240x240 px
FLAIR MR image.
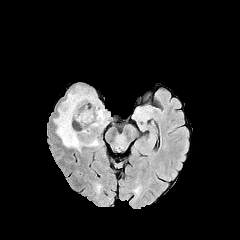
T1-weighted MR.
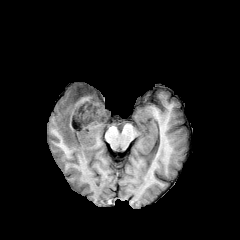
Post-contrast T1-weighted MR.
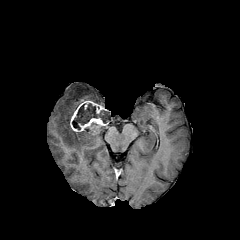
T2-weighted magnetic resonance.
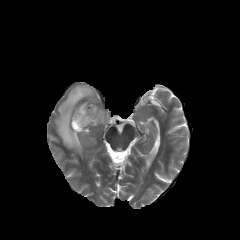
Findings:
- enhancing tumor: region(70, 101, 108, 131)
- non-enhancing tumor core: region(72, 103, 107, 130)
- edema: region(88, 138, 97, 146); region(53, 85, 99, 152)